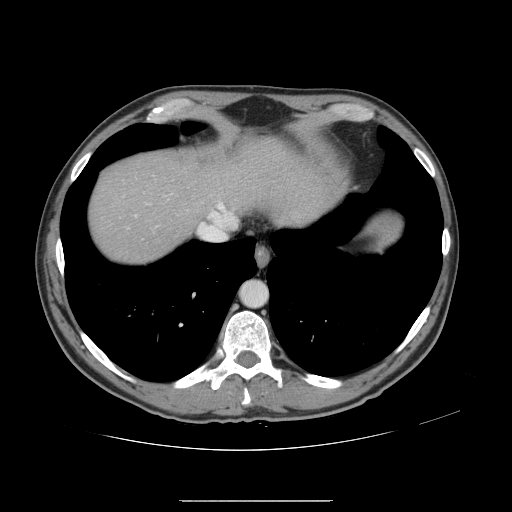

CT slice
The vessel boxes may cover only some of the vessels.
Segmented structures:
- hepatic vessel: l=200, t=203, r=236, b=240